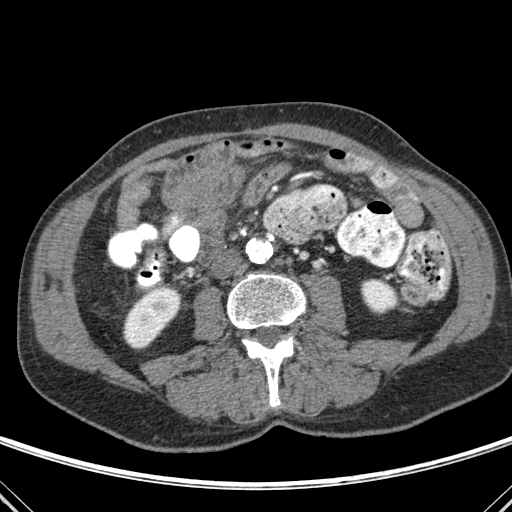
CT image

2 kidney regions are bounded by 363,280,393,311; 125,288,179,347. 2 bone regions are located at 227,273,305,329; 242,335,296,407.